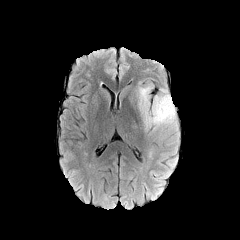
FLAIR MRI.
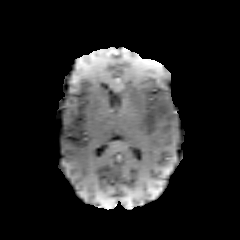
T1-weighted MR.
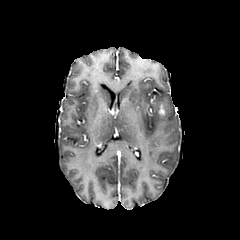
Post-contrast T1-weighted MR.
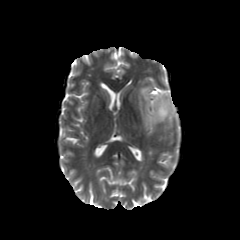
T2-weighted MR image of the same slice.
Brain
Findings:
- edema: x1=136 y1=82 x2=179 y2=159
- enhancing tumor: x1=158 y1=103 x2=165 y2=116